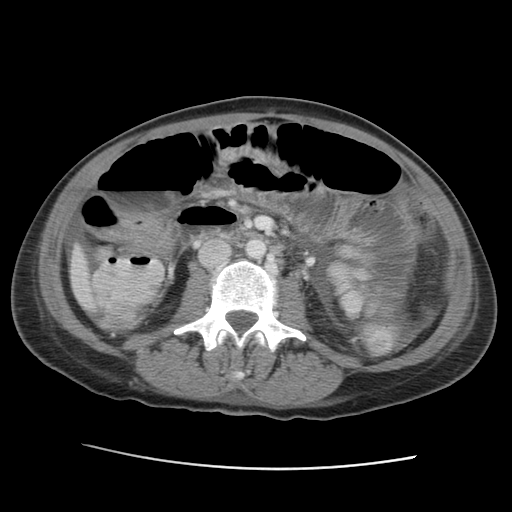 CT scan slice; Liver
The liver appears at 71 246 98 308.